Image width 240 mm; Slice 99 of 155; Brain
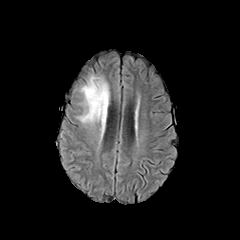
FLAIR magnetic resonance.
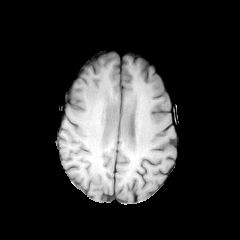
T1-weighted MR.
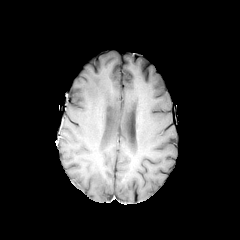
Post-contrast T1-weighted magnetic resonance.
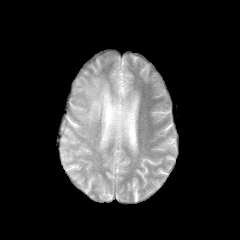
T2-weighted MR image.
edema: <bbox>76, 75, 110, 140</bbox>